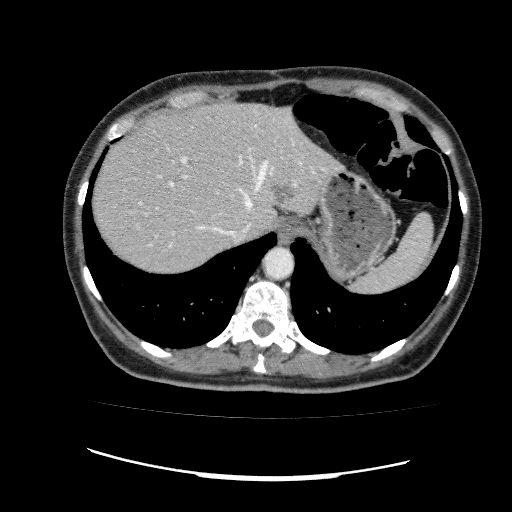 Image size 512x512; Liver; CT image

The liver lesion is at 272,184,292,204. The liver is located at 93,100,345,274.